FLAIR magnetic resonance.
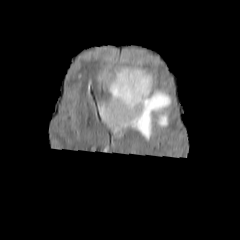
T1-weighted MR.
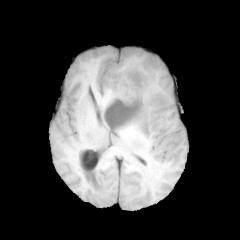
Post-contrast T1-weighted MRI.
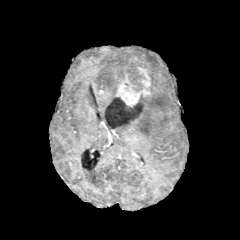
T2-weighted magnetic resonance.
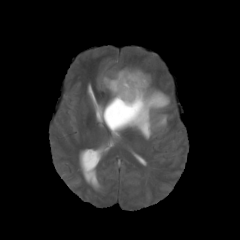
Image size 240x240
<segmentation>
  <non-enhancing_tumor_core>{"x1": 104, "y1": 96, "x2": 142, "y2": 128}, {"x1": 122, "y1": 67, "x2": 146, "y2": 92}</non-enhancing_tumor_core>
  <enhancing_tumor>{"x1": 115, "y1": 67, "x2": 150, "y2": 107}</enhancing_tumor>
  <edema>{"x1": 104, "y1": 66, "x2": 135, "y2": 99}, {"x1": 110, "y1": 82, "x2": 170, "y2": 138}</edema>
</segmentation>